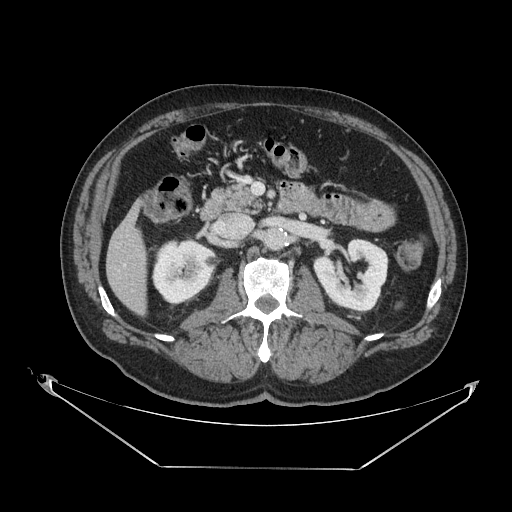

Abdomen. CT.
The pancreas appears at <bbox>212, 181, 263, 215</bbox>.